CT scan slice. 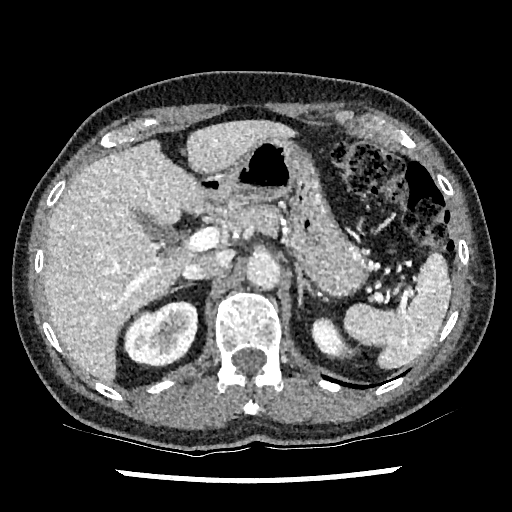
Liver = l=45, t=139, r=210, b=380; l=186, t=121, r=295, b=174.
Kidney = l=126, t=303, r=196, b=364; l=314, t=322, r=340, b=353.